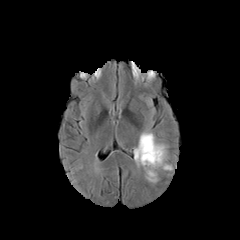
FLAIR MR image.
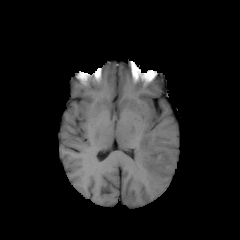
Same slice, T1-weighted MR image.
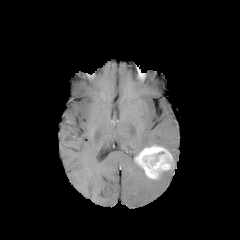
Post-contrast T1-weighted MRI.
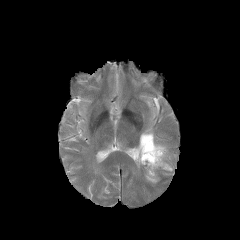
Same slice, T2-weighted MR image.
Head, Image size 240x240
The enhancing tumor appears at 134:143:174:180. The edema appears at 132:122:168:156.